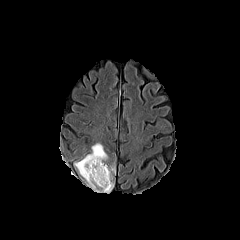
FLAIR MRI.
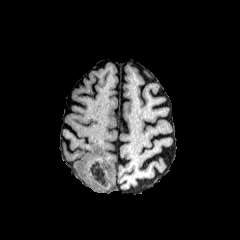
T1-weighted MRI.
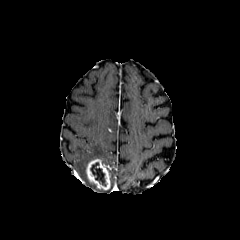
Post-contrast T1-weighted MR.
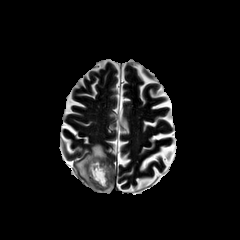
T2-weighted MR image.
240x240
Non-enhancing tumor core — box=[90, 163, 107, 187].
Edema — box=[75, 144, 106, 178].
Enhancing tumor — box=[84, 159, 111, 190].